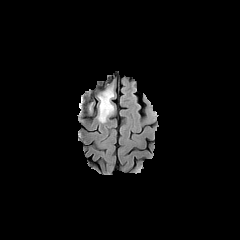
FLAIR magnetic resonance.
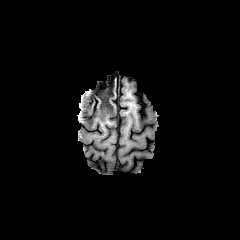
T1-weighted MRI of the same slice.
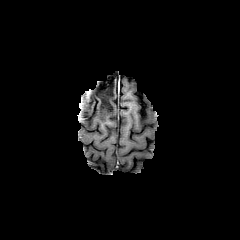
Same slice, post-contrast T1-weighted magnetic resonance.
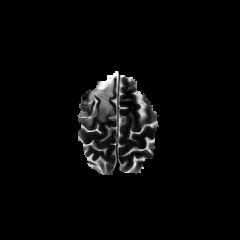
Same slice, T2-weighted magnetic resonance.
The non-enhancing tumor core is bounded by [x1=98, y1=84, x2=113, y2=105]. 2 edema regions are bounded by [x1=96, y1=87, x2=115, y2=123], [x1=79, y1=97, x2=92, y2=112].